CT scan slice. 512x512 px. Abdomen. Field of view 356x356 mm.

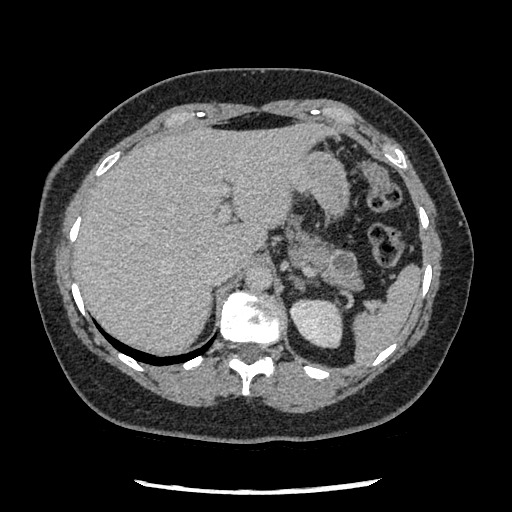 The pancreatic tumor appears at <box>329,250,357,278</box>. The pancreas is located at <box>286,215,362,290</box>.